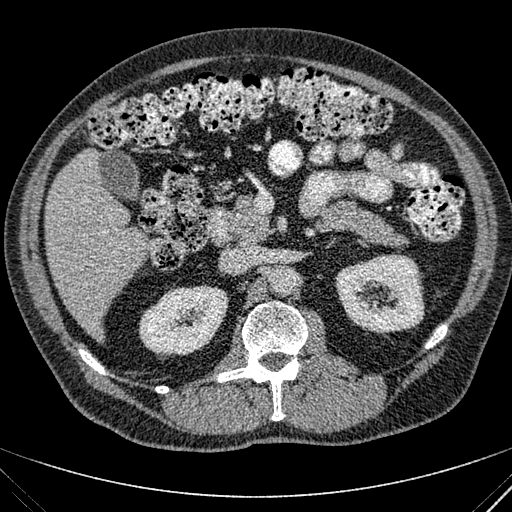 Image size 512x512; CT image
kidney:
  - rect(140, 286, 228, 354)
  - rect(336, 255, 423, 332)
liver:
  - rect(44, 149, 148, 338)